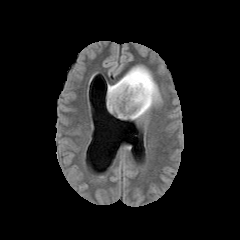
FLAIR MRI.
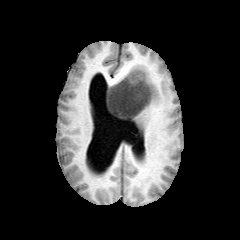
T1-weighted MRI.
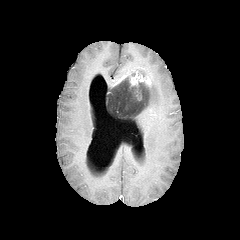
Post-contrast T1-weighted MR image of the same slice.
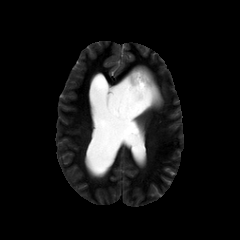
T2-weighted MR image.
edema: bbox=[124, 63, 164, 121] | enhancing tumor: bbox=[112, 67, 153, 100] | non-enhancing tumor core: bbox=[107, 79, 153, 120]